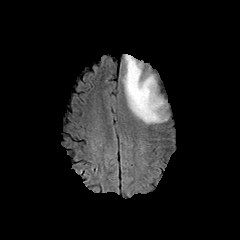
FLAIR MR.
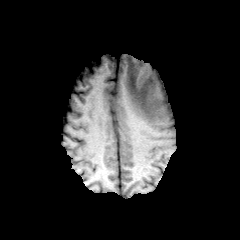
Same slice, T1-weighted magnetic resonance.
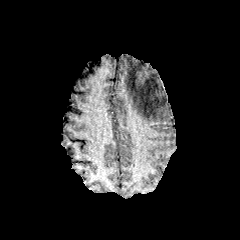
Post-contrast T1-weighted MR.
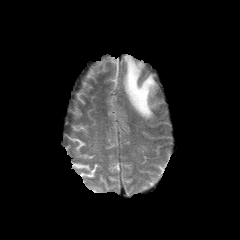
T2-weighted MR of the same slice.
Image size 240x240
Segmented structures:
- edema: left=123, top=54, right=164, bottom=123